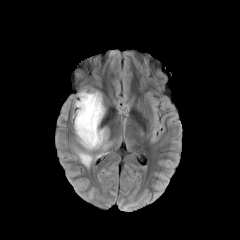
FLAIR magnetic resonance.
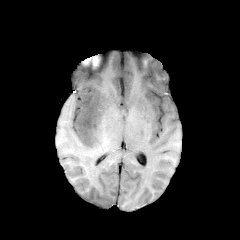
Same slice, T1-weighted magnetic resonance.
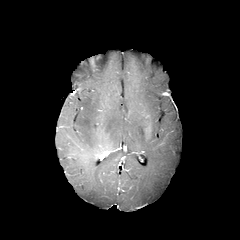
Post-contrast T1-weighted MR image.
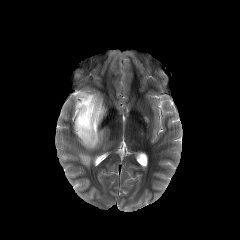
Same slice, T2-weighted MR image.
Brain
edema: <box>72,89,105,150</box>, <box>79,152,93,166</box>